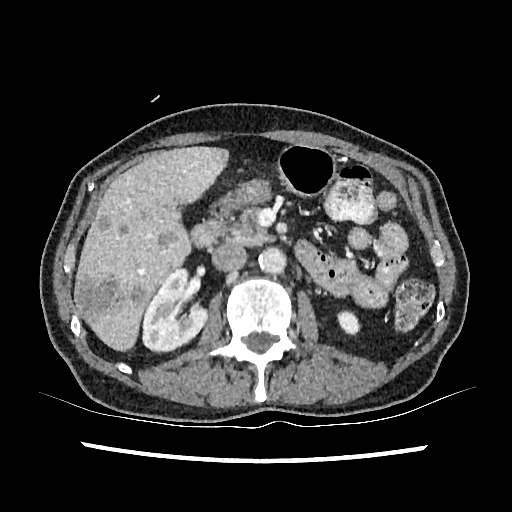 Image size 512x512, CT scan slice
2 kidney regions are bounded by bbox=[143, 266, 206, 350]; bbox=[339, 313, 357, 333]. The liver lies within bbox=[75, 146, 226, 349]. 6 liver lesion regions are bounded by bbox=[140, 211, 148, 220]; bbox=[75, 277, 125, 319]; bbox=[119, 225, 127, 233]; bbox=[129, 285, 146, 307]; bbox=[97, 215, 110, 231]; bbox=[158, 231, 178, 245].